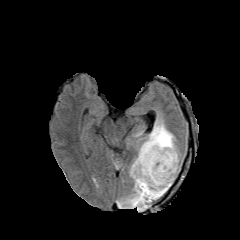
FLAIR MRI.
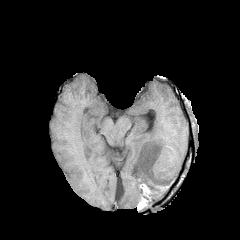
T1-weighted magnetic resonance of the same slice.
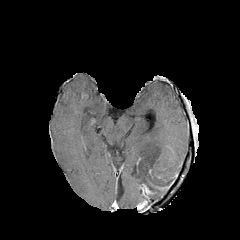
Post-contrast T1-weighted MR image.
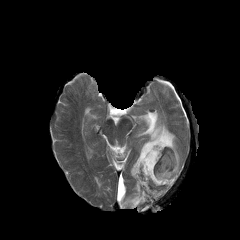
T2-weighted MRI.
240x240. Brain.
<segmentation>
  <edema><bbox>117, 117, 180, 209</bbox></edema>
  <non-enhancing_tumor_core><bbox>138, 190, 150, 203</bbox>, <bbox>144, 150, 159, 177</bbox>, <bbox>162, 175, 175, 187</bbox></non-enhancing_tumor_core>
</segmentation>